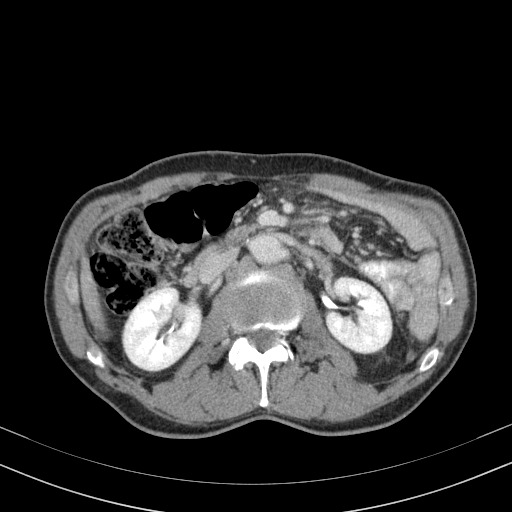 Abdomen, CT image
{"liver": ["[81, 257, 105, 330]"], "kidney": ["[124, 288, 199, 369]", "[327, 278, 391, 352]"]}